Field of view 240x240 mm, Brain
FLAIR MR image.
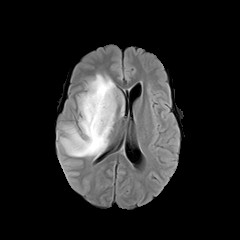
T1-weighted MR image.
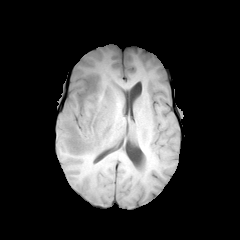
Post-contrast T1-weighted MR image.
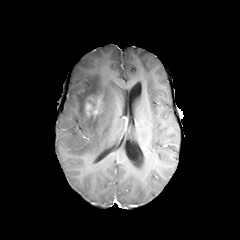
T2-weighted MR.
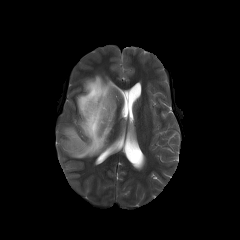
edema: (60,74,124,159) | non-enhancing tumor core: (87,96,102,114)